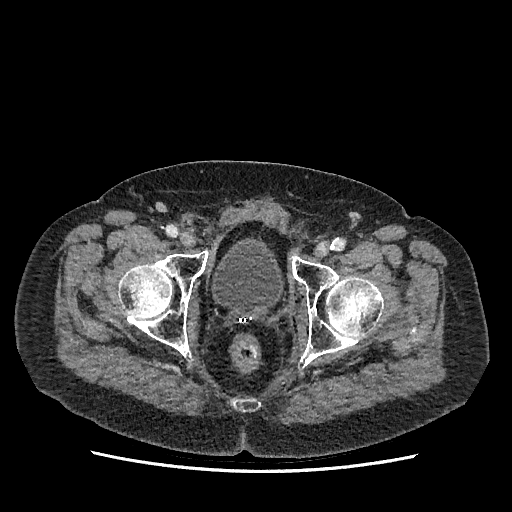

Lower abdomen | CT
urinary bladder: [x1=212, y1=243, x2=281, y2=313]